CT image, Slice 41/111
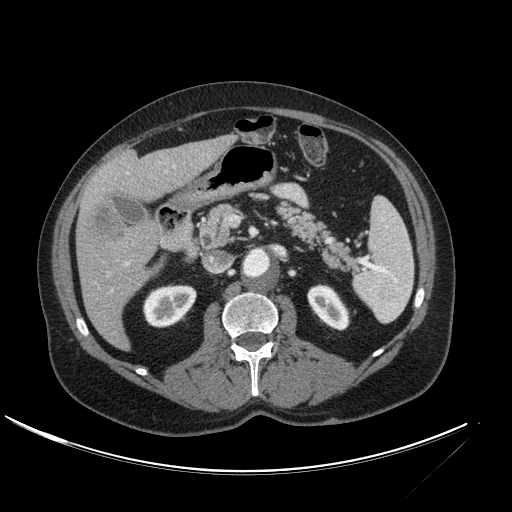

Findings:
• liver: <bbox>76, 134, 237, 349</bbox>
• liver lesion: <bbox>81, 189, 126, 244</bbox>
• kidney: <bbox>144, 286, 195, 325</bbox>, <bbox>308, 286, 347, 329</bbox>